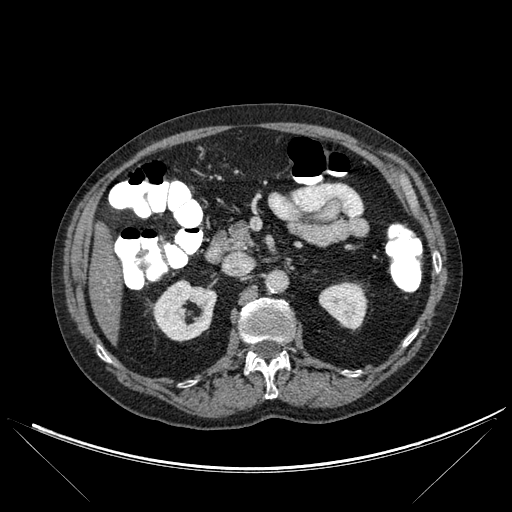

CT scan slice. Abdomen. Kidney: 319:283:366:328, 154:280:216:340.
Liver: 89:229:126:341.
Bone: 100:352:111:361, 433:252:441:271, 246:351:289:398, 343:370:360:376, 239:298:294:345, 403:330:417:345.